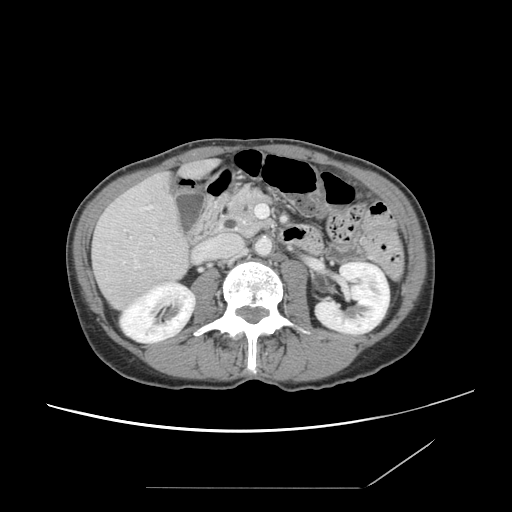 Abdomen | CT image
Segmented structures:
• pancreas: x1=217, y1=184, x2=274, y2=237